FLAIR MR image.
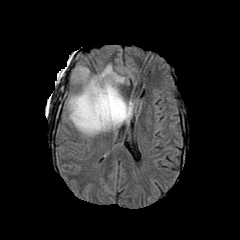
T1-weighted MR.
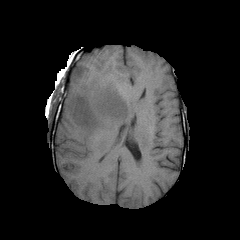
Post-contrast T1-weighted MR image.
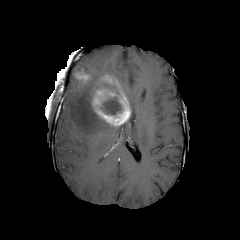
T2-weighted MR.
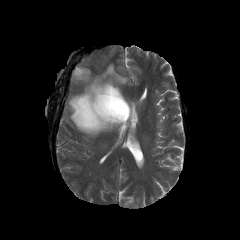
Head
Findings:
• edema: [x1=67, y1=64, x2=125, y2=136], [x1=126, y1=100, x2=134, y2=125]
• non-enhancing tumor core: [x1=95, y1=79, x2=124, y2=95], [x1=103, y1=98, x2=121, y2=114]
• enhancing tumor: [x1=73, y1=66, x2=88, y2=81], [x1=101, y1=74, x2=118, y2=84], [x1=91, y1=87, x2=130, y2=125]